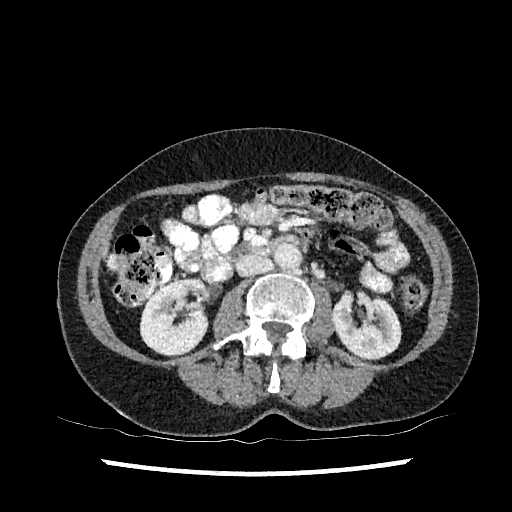
Computed tomography

Segmented structures:
* kidney: bbox=[141, 280, 207, 354]; bbox=[333, 295, 400, 358]
* liver: bbox=[103, 244, 107, 257]